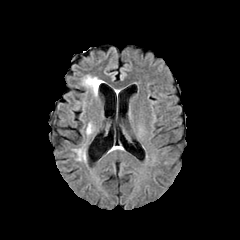
FLAIR magnetic resonance.
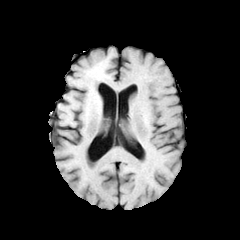
T1-weighted MR image.
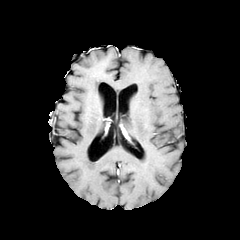
Post-contrast T1-weighted MR image of the same slice.
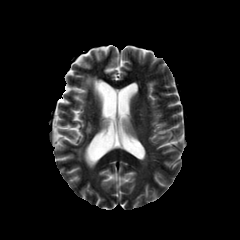
T2-weighted MR image.
Head
{
  "edema": [
    "85,123,93,135",
    "74,147,86,161",
    "82,75,102,97"
  ]
}